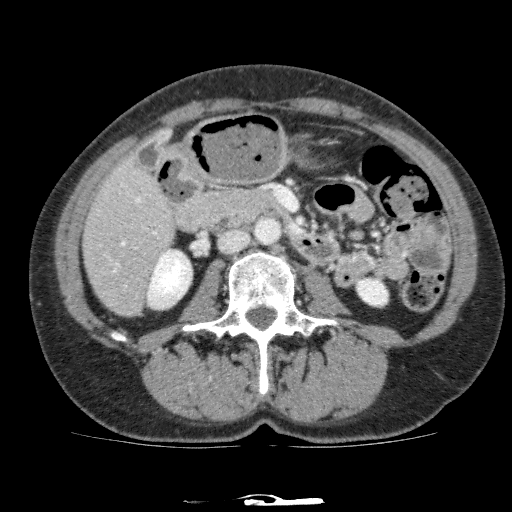 Image size 512x512; Computed tomography; Abdomen
<segmentation>
  <kidney>(left=147, top=250, right=191, bottom=308), (left=357, top=279, right=387, bottom=304)</kidney>
  <liver>(left=82, top=156, right=176, bottom=317)</liver>
</segmentation>